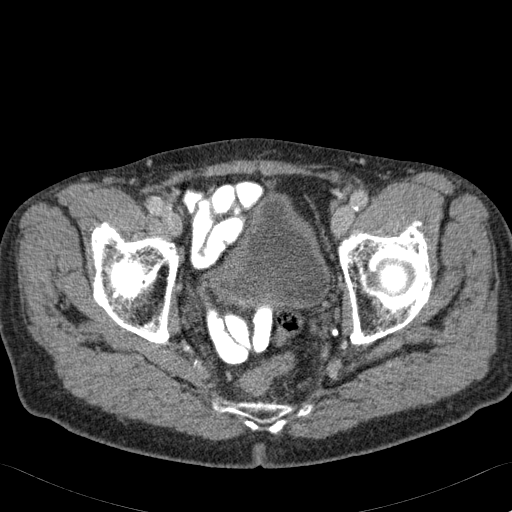 CT slice
urinary bladder: <bbox>216, 198, 330, 310</bbox>